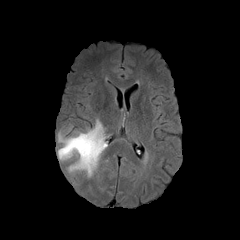
FLAIR MR image.
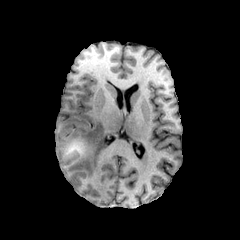
Same slice, T1-weighted magnetic resonance.
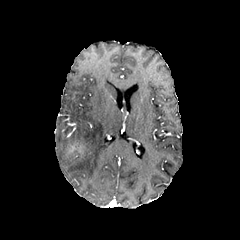
Post-contrast T1-weighted magnetic resonance.
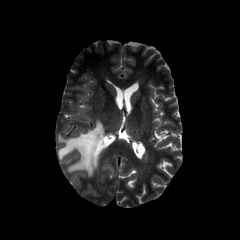
Same slice, T2-weighted magnetic resonance.
The edema is at x1=57 y1=120 x2=107 y2=176. The non-enhancing tumor core appears at x1=69 y1=146 x2=82 y2=153.